FLAIR MRI.
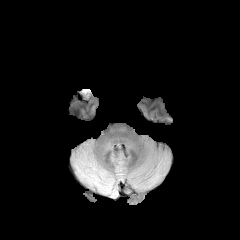
T1-weighted MR image.
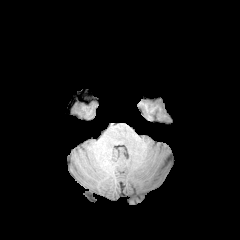
Post-contrast T1-weighted MR image.
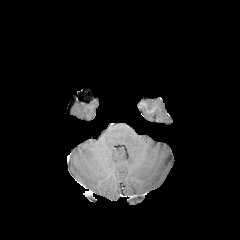
T2-weighted MR.
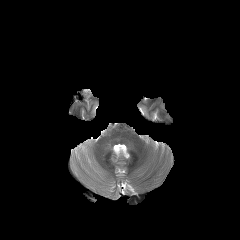
Head
<segmentation>
  <edema>100:180:113:193, 90:154:100:176</edema>
</segmentation>